Field of view 240x240 mm.
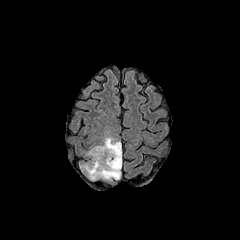
FLAIR MR image.
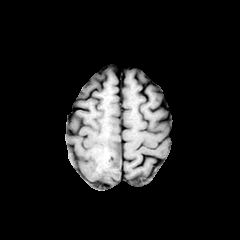
T1-weighted magnetic resonance of the same slice.
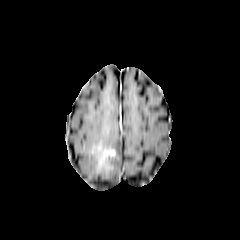
Post-contrast T1-weighted MR image.
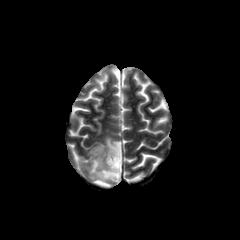
T2-weighted MR image.
• non-enhancing tumor core: box=[92, 144, 120, 177]
• edema: box=[80, 133, 120, 181]; box=[113, 143, 121, 175]
• enhancing tumor: box=[104, 149, 115, 157]